Head, Slice index 90
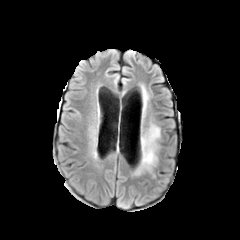
FLAIR MRI.
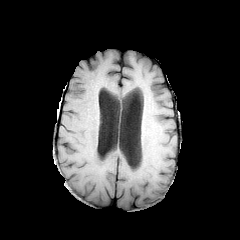
T1-weighted magnetic resonance.
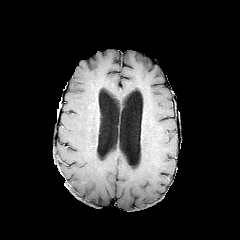
Same slice, post-contrast T1-weighted MRI.
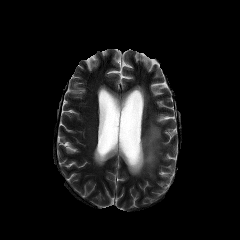
T2-weighted MR image of the same slice.
Edema: (left=140, top=123, right=159, bottom=170), (left=142, top=89, right=149, bottom=102).